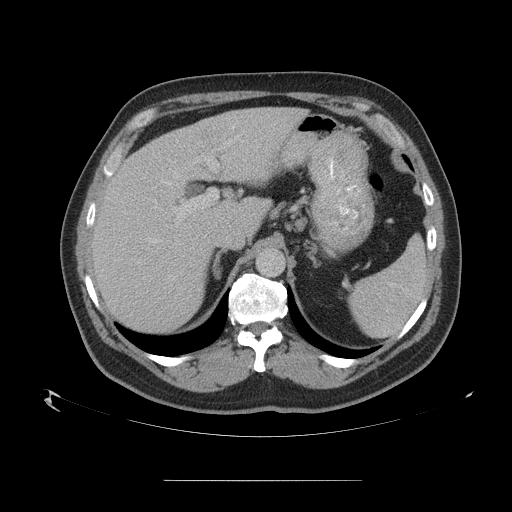 Liver | CT image | Image size 512x512
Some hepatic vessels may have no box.
hepatic vessel: [x1=172, y1=188, x2=218, y2=226], [x1=217, y1=169, x2=219, y2=170]